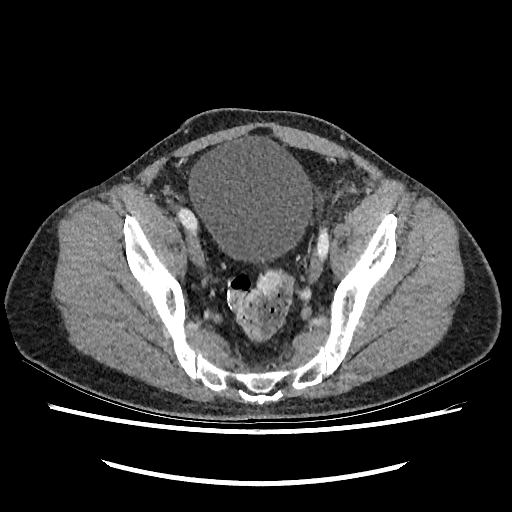 CT image

The urinary bladder is at 188 131 313 263.